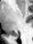
MR | Image size 33x44 | Medial temporal lobe

<segmentation>
  <posterior_hippocampus>(left=14, top=35, right=17, bottom=36)</posterior_hippocampus>
</segmentation>